FLAIR magnetic resonance.
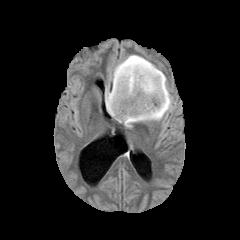
T1-weighted magnetic resonance.
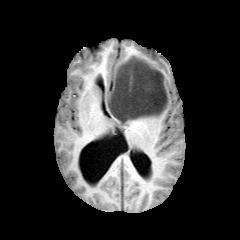
Post-contrast T1-weighted MRI.
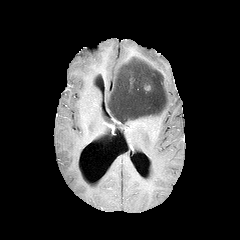
T2-weighted MR.
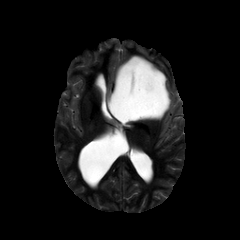
Brain
Edema: bounding box bbox=[104, 53, 173, 129].
Non-enhancing tumor core: bounding box bbox=[107, 57, 168, 122].